Liver. Computed tomography.

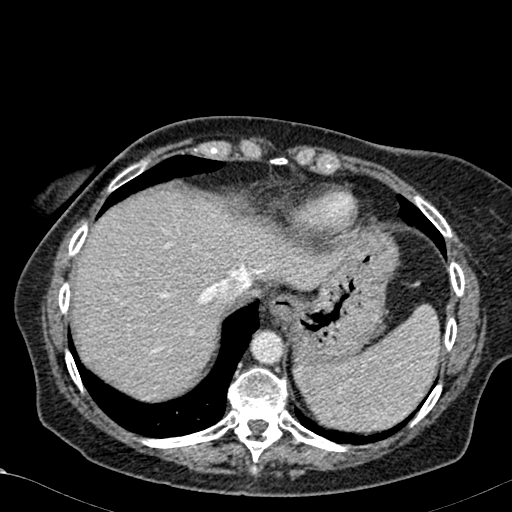
<segmentation>
  <liver>box(74, 193, 324, 400)</liver>
</segmentation>